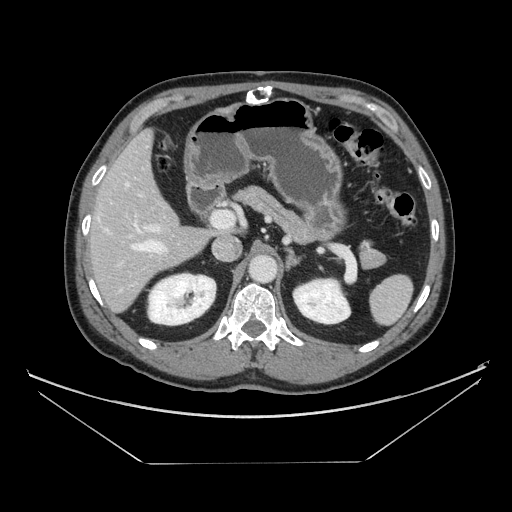 Image size 512x512, CT
pancreas:
  - 234, 186, 312, 243
  - 358, 246, 384, 268